FLAIR MR image.
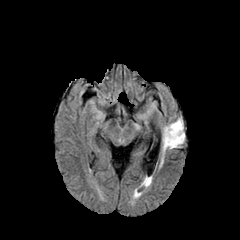
T1-weighted magnetic resonance.
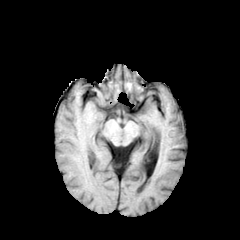
Post-contrast T1-weighted MR image.
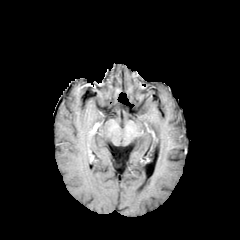
T2-weighted MRI.
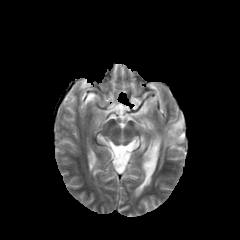
Head; 240x240
{
  "edema": [
    "region(162, 118, 184, 154)"
  ]
}